Slice 41 of 155. 240x240 px. Head.
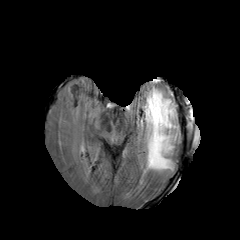
FLAIR MR image.
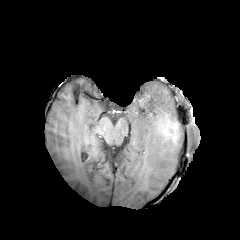
T1-weighted MR.
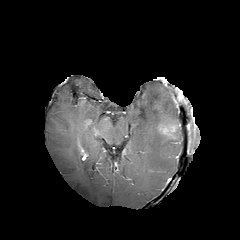
Post-contrast T1-weighted magnetic resonance of the same slice.
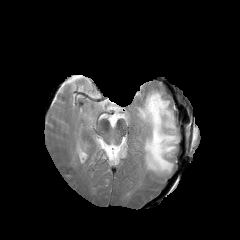
T2-weighted magnetic resonance of the same slice.
Enhancing tumor at box=[163, 128, 175, 138].
Edema at box=[174, 125, 179, 141]; box=[137, 86, 177, 174].